FLAIR MR image.
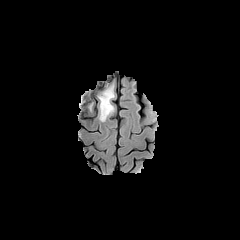
T1-weighted magnetic resonance.
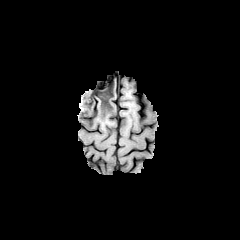
Post-contrast T1-weighted MR image.
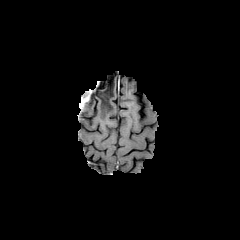
T2-weighted MR.
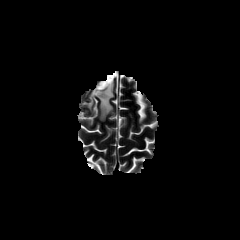
{"edema": ["(80,83,110,113)", "(98,108,113,121)", "(106,86,114,107)"], "non-enhancing_tumor_core": ["(97,84,113,118)"]}